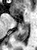 MR
Posterior hippocampus: bounding box (15, 25, 29, 42).